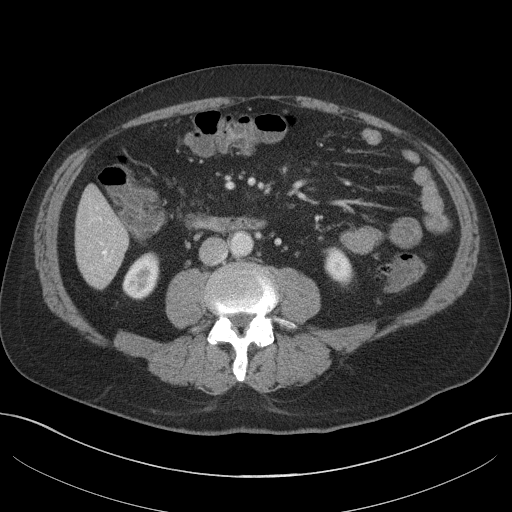 512x512 | CT | Abdomen
- kidney: {"x1": 124, "y1": 256, "x2": 157, "y2": 297}, {"x1": 327, "y1": 251, "x2": 349, "y2": 279}
- liver: {"x1": 75, "y1": 186, "x2": 128, "y2": 287}